CT. Slice 59/89.
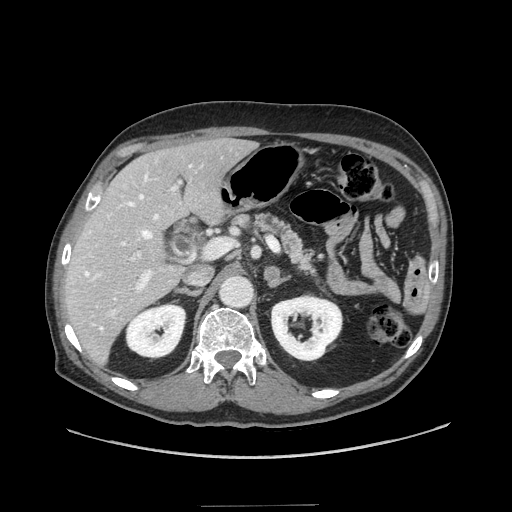 pancreas: 257, 214, 313, 272